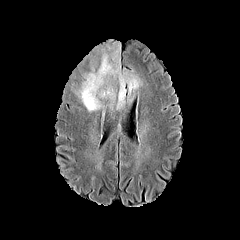
FLAIR MR image.
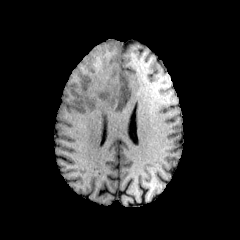
Same slice, T1-weighted MR image.
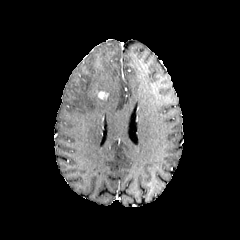
Post-contrast T1-weighted MR.
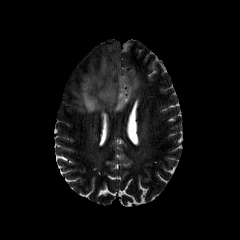
T2-weighted MRI.
Brain
Enhancing tumor: rect(98, 91, 108, 99).
Edema: rect(76, 48, 139, 111).
Non-enhancing tumor core: rect(109, 102, 115, 113).